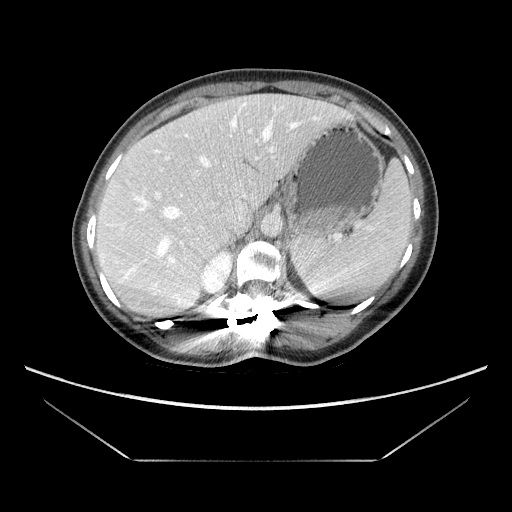

Computed tomography

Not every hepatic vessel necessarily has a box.
{
  "hepatic_vessel": [
    "box(162, 205, 185, 220)",
    "box(235, 201, 242, 219)",
    "box(226, 210, 233, 219)",
    "box(200, 157, 208, 166)",
    "box(263, 128, 269, 137)",
    "box(163, 238, 169, 243)"
  ]
}